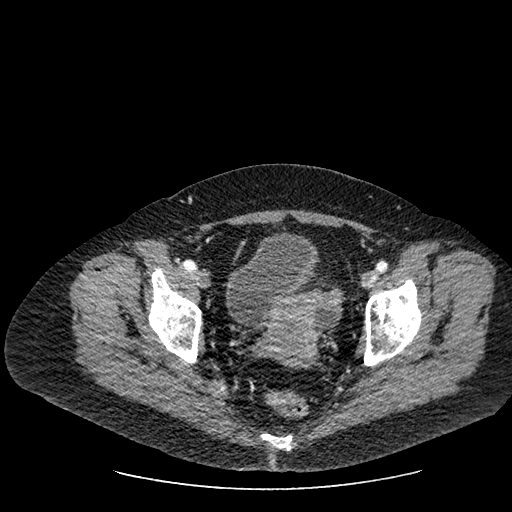

CT image | Pelvis | Image size 512x512
Urinary bladder = bbox=[229, 231, 313, 328].